240x240 px; Field of view 240 mm wide, 1.00 mm slice spacing
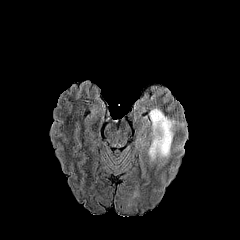
FLAIR MR.
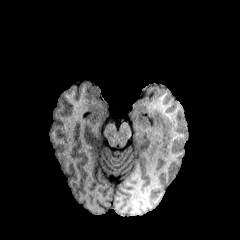
T1-weighted MR of the same slice.
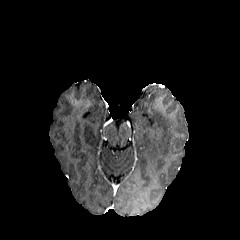
Same slice, post-contrast T1-weighted MR.
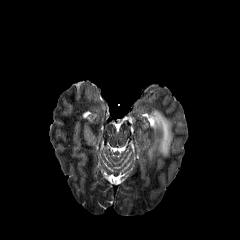
Same slice, T2-weighted MR image.
Edema at [149,109,173,168].